Head
FLAIR MR.
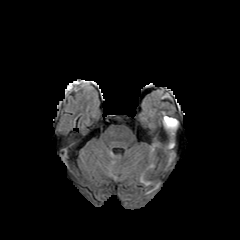
T1-weighted MR.
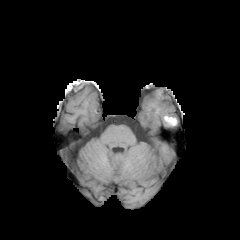
Post-contrast T1-weighted MR image.
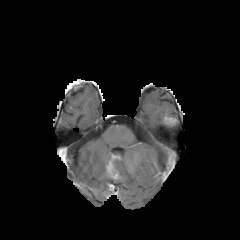
T2-weighted MRI.
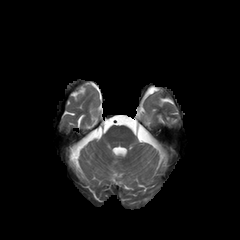
edema:
  - 164, 116, 176, 127
non-enhancing_tumor_core:
  - 107, 161, 118, 178